Brain; 240x240 px; Slice 98 of 155
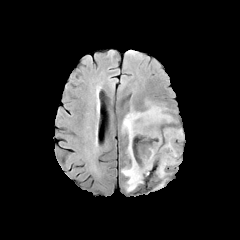
FLAIR MR image.
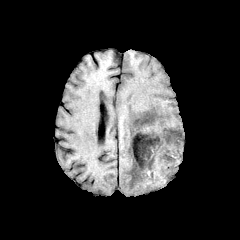
T1-weighted MRI.
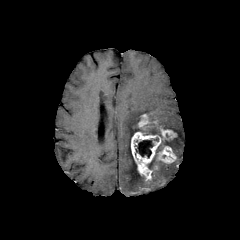
Same slice, post-contrast T1-weighted MR.
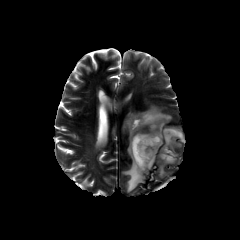
Same slice, T2-weighted MR.
non-enhancing_tumor_core:
  - bbox(137, 113, 175, 156)
  - bbox(134, 137, 158, 158)
enhancing_tumor:
  - bbox(158, 147, 174, 163)
  - bbox(161, 129, 175, 137)
  - bbox(138, 114, 149, 126)
  - bbox(131, 132, 160, 178)
edema:
  - bbox(121, 106, 172, 192)
  - bbox(158, 161, 167, 177)
  - bbox(162, 127, 183, 157)